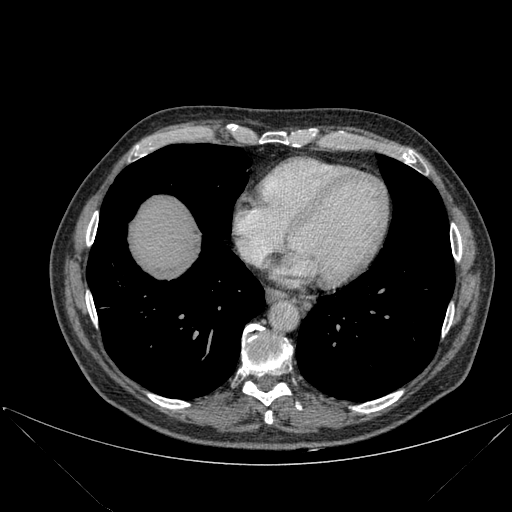
Image size 512x512, Computed tomography
2 lung regions are bounded by 296, 154, 454, 401; 86, 144, 264, 398. The liver lies within 128, 195, 201, 270. 11 bone regions are located at 442, 305, 453, 336; 239, 324, 292, 375; 265, 411, 272, 424; 353, 391, 402, 412; 259, 132, 288, 144; 148, 394, 189, 408; 403, 150, 415, 162; 450, 223, 461, 260; 85, 292, 97, 324; 243, 381, 290, 405; 86, 211, 98, 245.